Computed tomography; Image width 400 mm; Abdomen

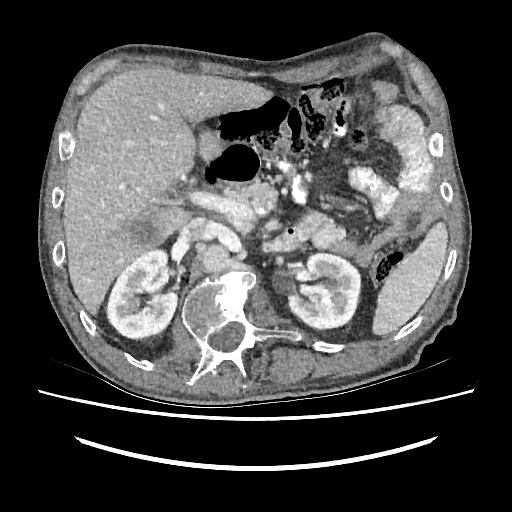 liver:
  - left=64, top=68, right=271, bottom=315
kidney:
  - left=289, top=253, right=359, bottom=328
  - left=108, top=250, right=176, bottom=338
hepatic_lesion:
  - left=124, top=216, right=158, bottom=249